CT scan slice
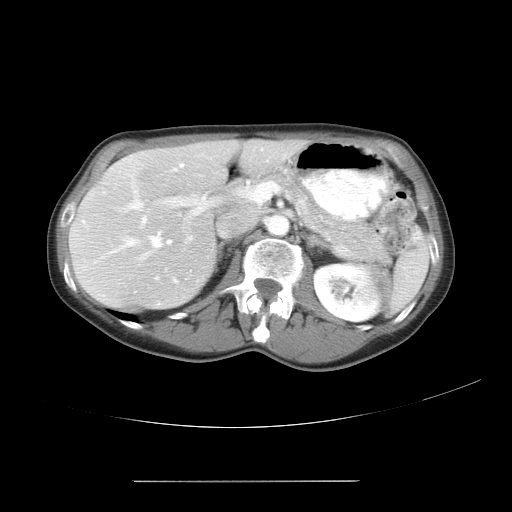 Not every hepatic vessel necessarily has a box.
hepatic_vessel:
  - <bbox>141, 217, 145, 223</bbox>
  - <bbox>172, 278, 176, 281</bbox>
  - <bbox>113, 237, 135, 250</bbox>
  - <bbox>164, 196, 213, 214</bbox>
  - <bbox>179, 164, 182, 166</bbox>
  - <bbox>155, 276, 157, 278</bbox>
  - <bbox>149, 232, 170, 246</bbox>
  - <bbox>237, 190, 241, 192</bbox>
  - <bbox>138, 252, 148, 258</bbox>
  - <bbox>245, 181, 248, 187</bbox>
  - <bbox>188, 236, 191, 239</bbox>
  - <bbox>127, 191, 141, 208</bbox>
  - <bbox>173, 167, 176, 170</bbox>
  - <bbox>139, 225, 140, 227</bbox>
  - <bbox>94, 260, 95, 261</bbox>
liver_tumor:
  - <bbox>141, 164, 152, 179</bbox>